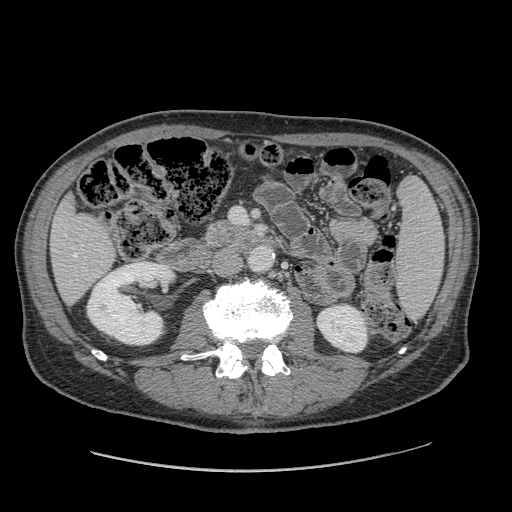

CT image. 512x512. Segmented structures:
- pancreas: 207:221:247:241